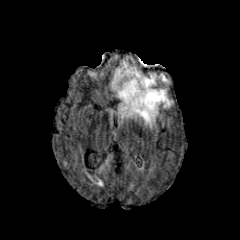
FLAIR MR.
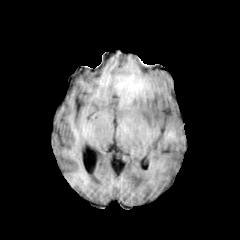
T1-weighted MR.
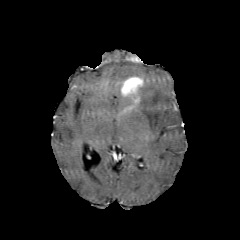
Post-contrast T1-weighted magnetic resonance.
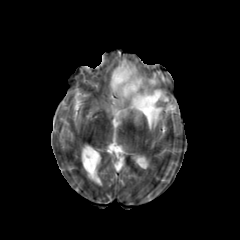
T2-weighted MR.
The enhancing tumor is at bbox(121, 76, 142, 96). 2 edema regions are bounded by bbox(158, 73, 168, 82); bbox(111, 61, 171, 127).